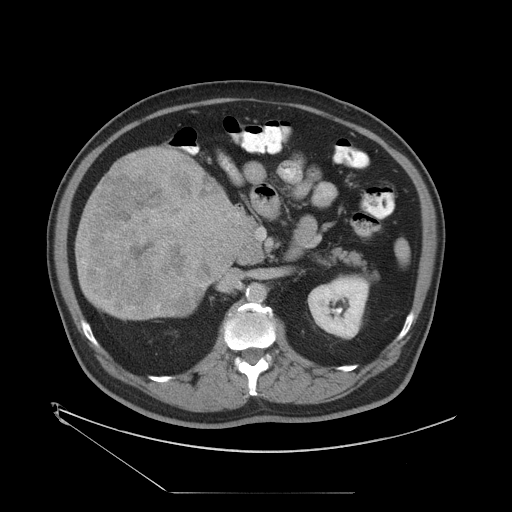
Abdomen; CT scan slice

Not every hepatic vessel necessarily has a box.
Liver tumor: 77,148,246,317.
Hepatic vessel: 111,309,112,311; 98,300,100,302; 105,305,107,307.